Image width 34 mm, MRI, Medial temporal lobe

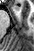

* anterior hippocampus: bbox(12, 5, 14, 8); bbox(16, 6, 18, 9)